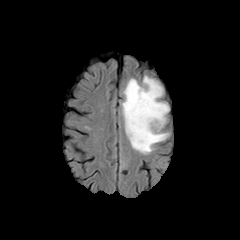
FLAIR MR.
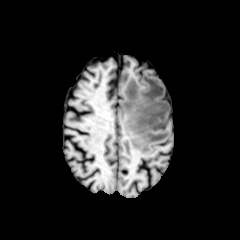
Same slice, T1-weighted MR image.
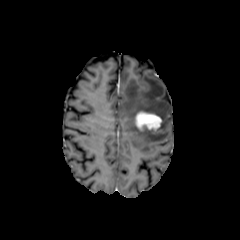
Same slice, post-contrast T1-weighted MRI.
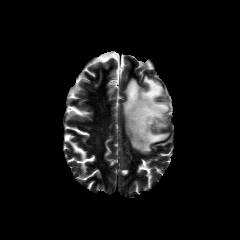
T2-weighted magnetic resonance.
Brain
Segmented structures:
• enhancing tumor: x1=135, y1=111, x2=161, y2=130
• edema: x1=122, y1=75, x2=169, y2=153